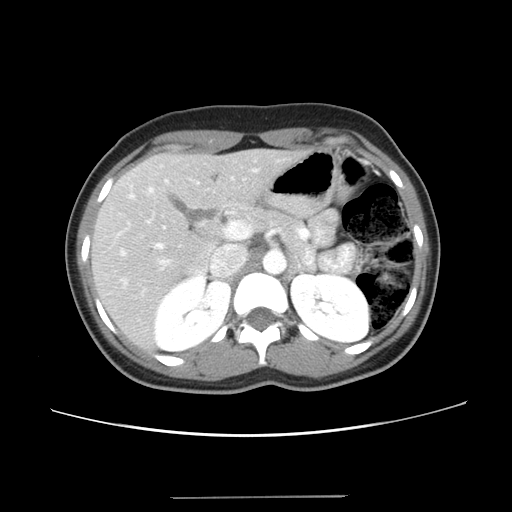

CT slice
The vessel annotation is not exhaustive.
{"hepatic_vessel": ["(x1=231, y1=178, x2=234, y2=180)", "(x1=155, y1=243, x2=163, y2=248)", "(x1=129, y1=194, x2=135, y2=198)", "(x1=198, y1=182, x2=199, y2=184)", "(x1=166, y1=180, x2=168, y2=183)", "(x1=159, y1=261, x2=167, y2=269)", "(x1=121, y1=278, x2=127, y2=286)", "(x1=121, y1=250, x2=125, y2=255)", "(x1=163, y1=226, x2=165, y2=228)", "(x1=149, y1=188, x2=153, y2=192)", "(x1=253, y1=169, x2=258, y2=172)", "(x1=147, y1=219, x2=152, y2=223)", "(x1=129, y1=223, x2=130, y2=225)"]}